240x240, Brain
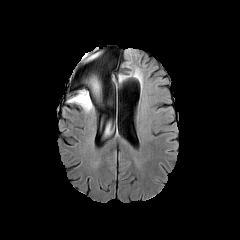
FLAIR MR.
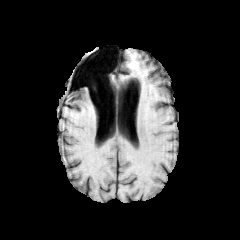
T1-weighted MR of the same slice.
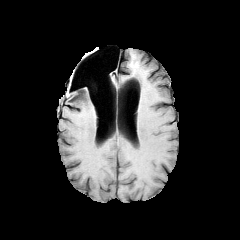
Same slice, post-contrast T1-weighted MR image.
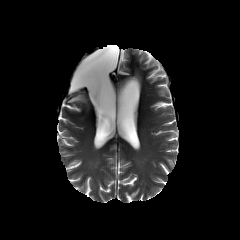
T2-weighted MR image of the same slice.
Edema — (70, 74, 105, 110).